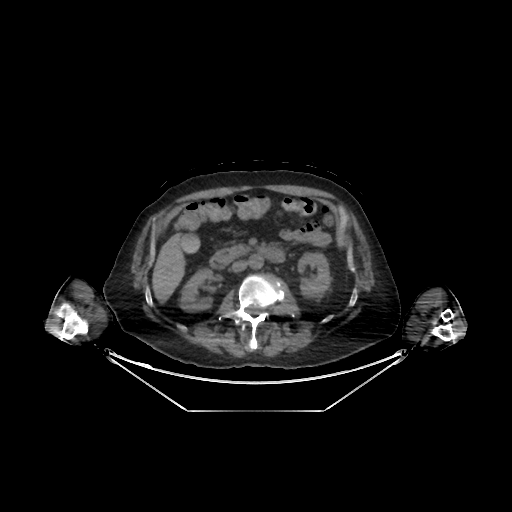

CT image, Image size 512x512
2 kidney regions are located at 297, 252, 333, 302; 177, 266, 223, 312. The liver appears at 152, 233, 199, 301.